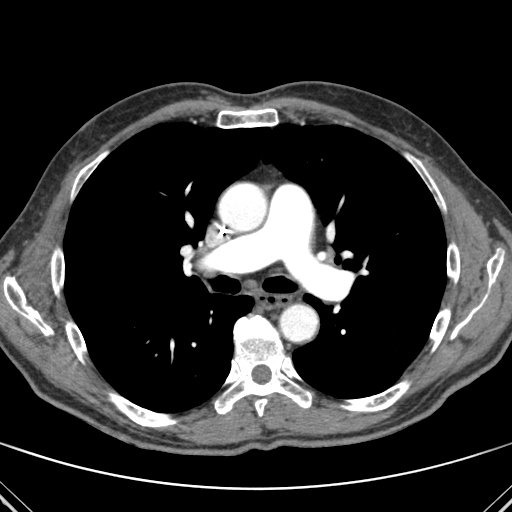 512x512 | CT slice
The lung is at (63,122,446,412). 13 bone regions are located at (51,248,64,295), (430,308,450,351), (214,315,312,416), (447,243,459,282), (71,152,105,196), (341,380,410,411), (3,277,53,336), (217,108,278,128), (109,393,176,426), (406,153,445,210), (487,251,503,286), (450,296,486,339), (66,322,86,362).